Computed tomography | Field of view 408 mm wide, 0.80 mm slice spacing | Slice 117 of 171 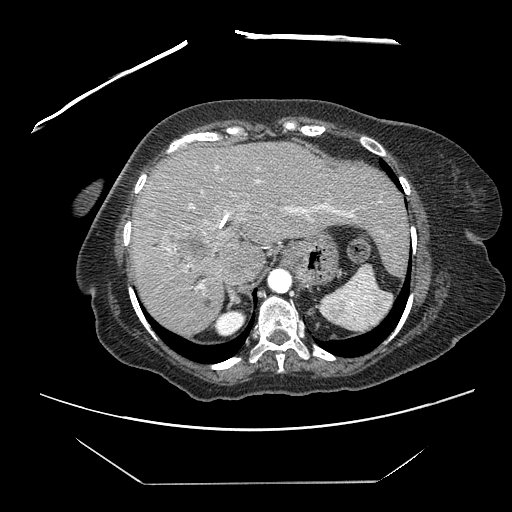

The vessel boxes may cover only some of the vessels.
<segmentation>
  <liver_tumor>bbox(164, 218, 214, 268)</liver_tumor>
  <hepatic_vessel>bbox(284, 204, 353, 216); bbox(198, 284, 202, 288); bbox(190, 205, 193, 207)</hepatic_vessel>
</segmentation>